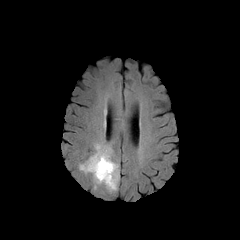
FLAIR MRI.
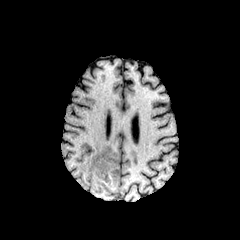
T1-weighted MRI of the same slice.
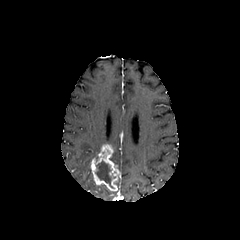
Same slice, post-contrast T1-weighted MR.
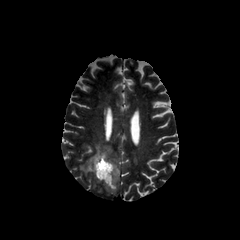
Same slice, T2-weighted MR.
Brain
Segmented structures:
* edema: region(78, 140, 102, 174); region(104, 98, 108, 118)
* enhancing tumor: region(90, 144, 119, 191)
* non-enhancing tumor core: region(95, 159, 115, 184)